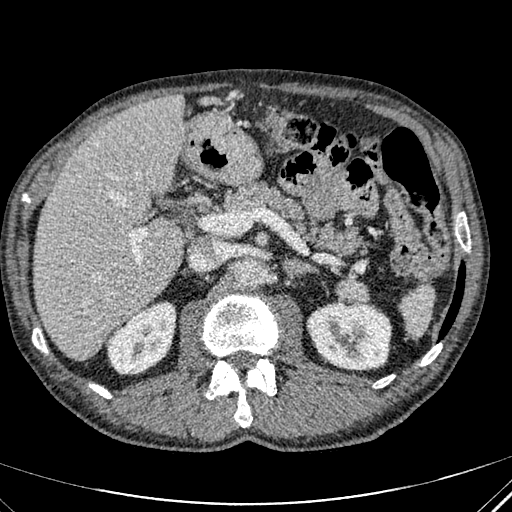 512x512, CT image
hepatic_lesion:
  - left=161, top=97, right=173, bottom=106
liver:
  - left=34, top=96, right=186, bottom=359
kidney:
  - left=108, top=303, right=174, bottom=373
  - left=308, top=304, right=389, bottom=369